CT scan slice; Slice 42/466 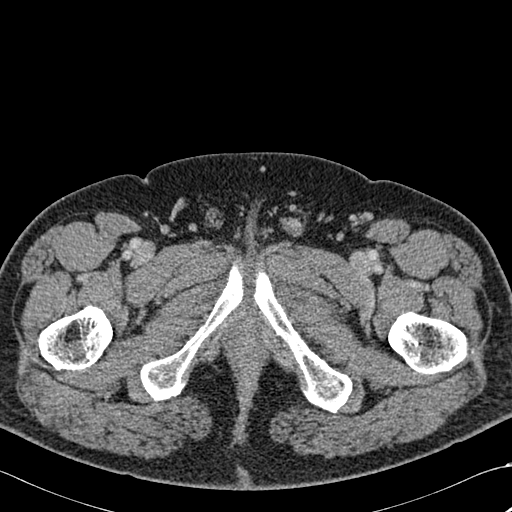

<segmentation>
  <bone>141, 266, 242, 400; 388, 312, 466, 373; 254, 272, 351, 412; 38, 306, 112, 370</bone>
</segmentation>